FLAIR MR.
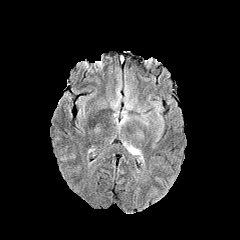
T1-weighted magnetic resonance.
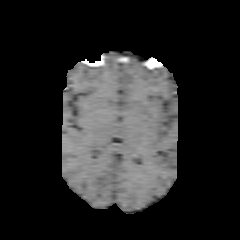
Post-contrast T1-weighted MR.
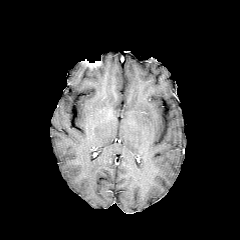
T2-weighted MR.
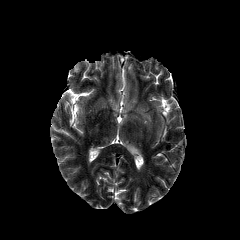
Brain
3 edema regions are bounded by x1=151, y1=101, x2=163, y2=117; x1=123, y1=140, x2=144, y2=163; x1=110, y1=74, x2=150, y2=131.